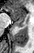

MR | Hippocampus | 34x53 px
Segmented structures:
- posterior hippocampus: box(14, 20, 23, 26)
- anterior hippocampus: box(7, 5, 25, 20)